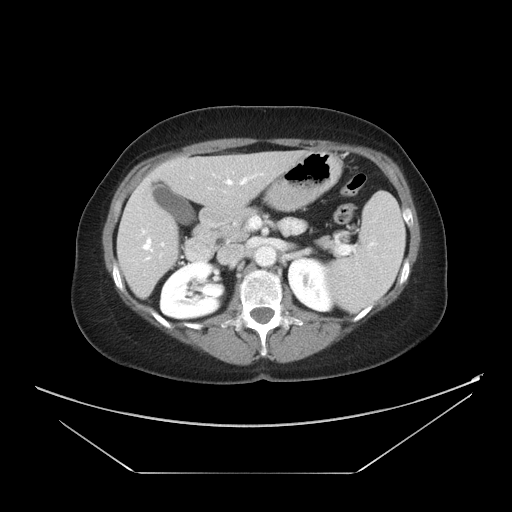
CT image | Abdomen
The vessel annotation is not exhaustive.
8 hepatic vessel regions are located at (146,257,149,259), (160,254,161,256), (241,178,246,183), (226,179,231,183), (213,270,216,273), (141,230,145,234), (161,243,163,245), (143,238,152,250).